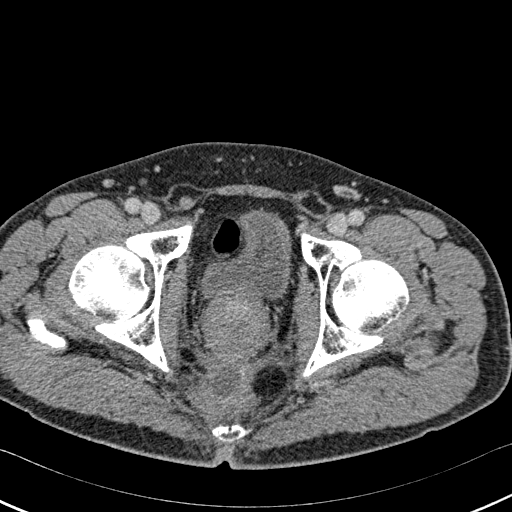

CT scan slice
4 bone regions are bounded by [211,425,248,440], [301,234,408,376], [69,225,191,371], [28,318,64,347]. The urinary bladder is bounded by [200,211,290,309].